Abdomen. Slice 403 of 537. CT scan slice.
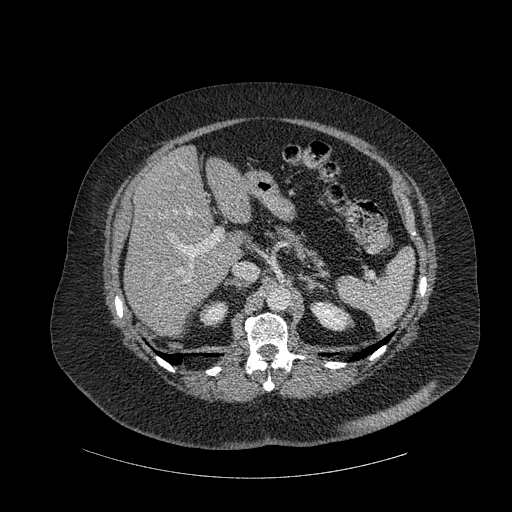
Segmented structures:
• lung: box=[157, 352, 184, 364]; box=[350, 335, 390, 360]
• kidney: box=[201, 303, 226, 324]; box=[312, 302, 348, 329]
• liver: box=[124, 145, 242, 337]; box=[207, 157, 251, 223]
• bone: box=[263, 376, 273, 390]; box=[325, 362, 345, 368]; box=[245, 313, 304, 373]; box=[370, 345, 385, 359]; box=[206, 367, 220, 375]; box=[156, 357, 174, 371]; box=[420, 277, 426, 295]; box=[115, 296, 122, 317]